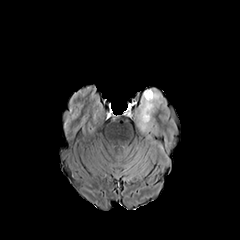
FLAIR magnetic resonance.
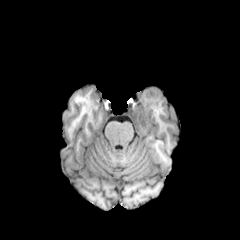
T1-weighted MRI.
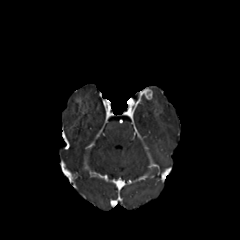
Post-contrast T1-weighted MR image.
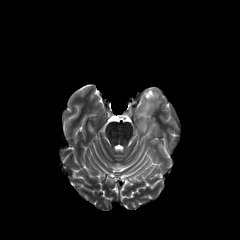
T2-weighted magnetic resonance of the same slice.
Brain
* enhancing tumor: x1=143, y1=88, x2=152, y2=99
* edema: x1=133, y1=92, x2=162, y2=146